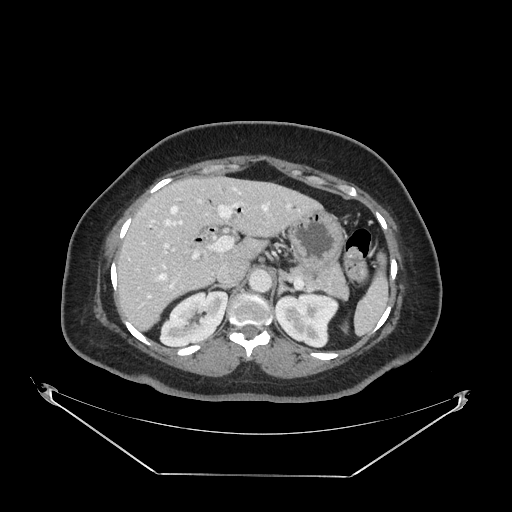

CT image

- pancreas: x1=320, y1=266, x2=347, y2=297